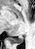 MRI. Image size 35x49.

The posterior hippocampus is bounded by bbox=[8, 35, 22, 44].